Brain, Image size 240x240, Slice 72 of 155
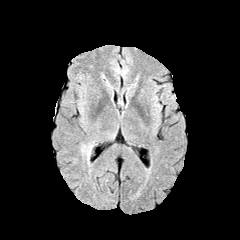
FLAIR MR image.
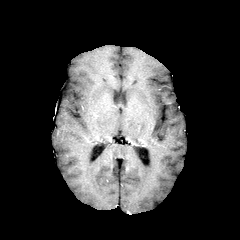
T1-weighted MR image.
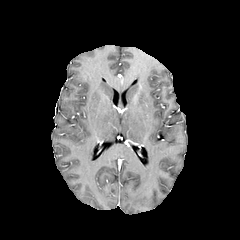
Post-contrast T1-weighted magnetic resonance of the same slice.
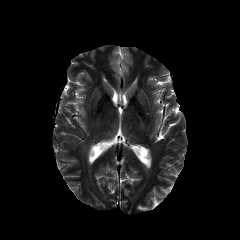
Same slice, T2-weighted MR.
<segmentation>
  <edema>(left=82, top=142, right=95, bottom=159)</edema>
</segmentation>